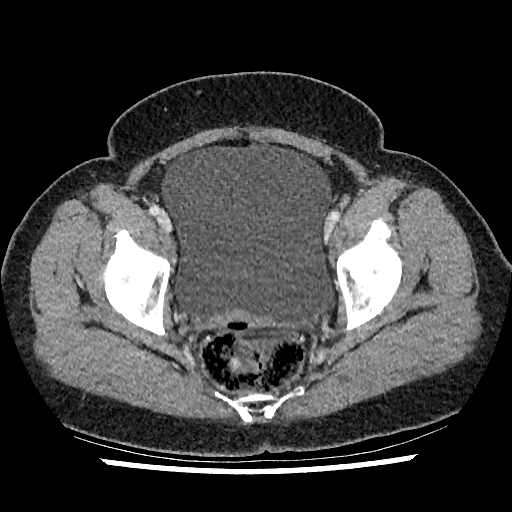
Computed tomography
<segmentation>
  <urinary_bladder>162, 144, 333, 329</urinary_bladder>
</segmentation>